FLAIR MR image.
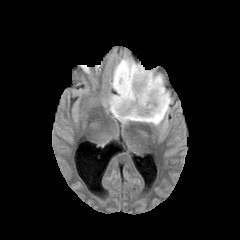
T1-weighted MR.
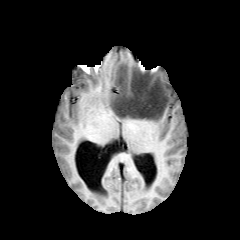
Post-contrast T1-weighted MRI.
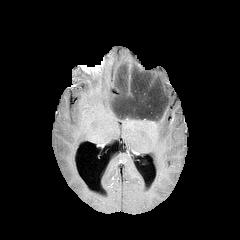
T2-weighted MRI.
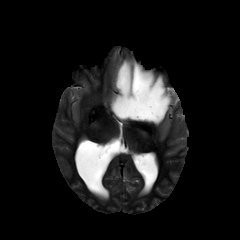
240x240, Brain
Segmented structures:
- non-enhancing tumor core: box=[112, 64, 169, 120]
- edema: box=[107, 56, 173, 127]
- enhancing tumor: box=[127, 64, 133, 98]